Abdomen, 512x512 px, Computed tomography
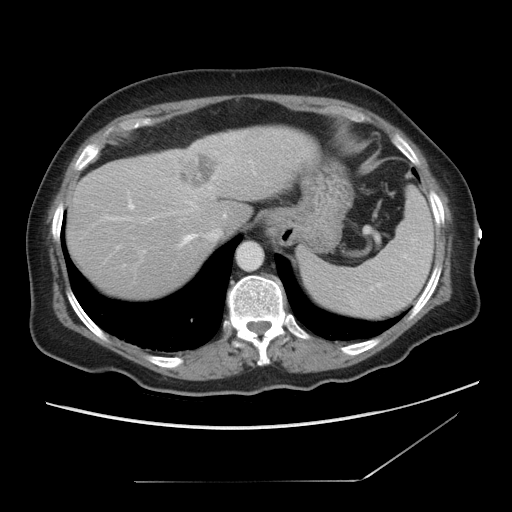 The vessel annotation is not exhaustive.
4 hepatic vessel regions are located at [208,234,214,240], [183,235,195,244], [209,186,211,188], [129,205,133,208]. The liver tumor appears at [183,153,215,185].